Computed tomography | Slice 82/241 | Thorax 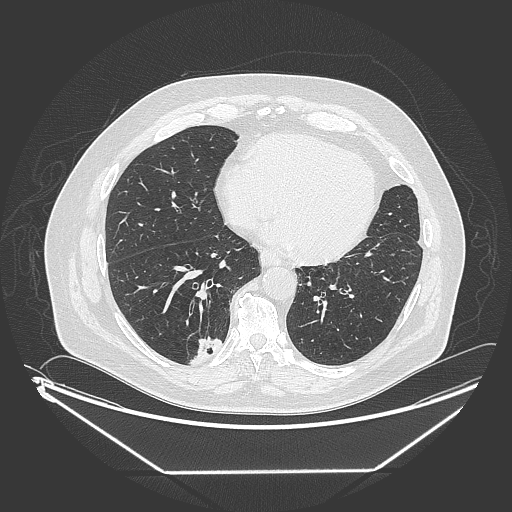 {
  "lung_tumor": [
    "(189,336,222,365)"
  ]
}